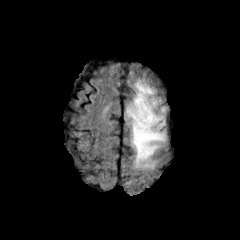
FLAIR MR.
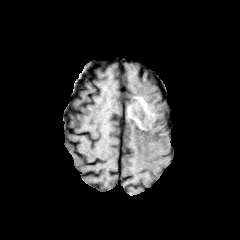
T1-weighted MR.
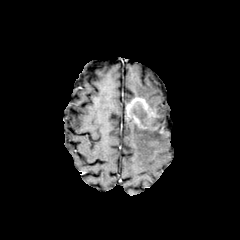
Post-contrast T1-weighted magnetic resonance of the same slice.
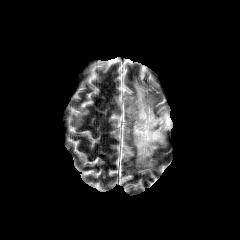
T2-weighted magnetic resonance of the same slice.
Head
enhancing tumor: l=126, t=97, r=154, b=116 | edema: l=125, t=79, r=166, b=169 | non-enhancing tumor core: l=156, t=115, r=165, b=133; l=127, t=103, r=156, b=129